Slice 123/152 | Image width 432 mm | CT slice

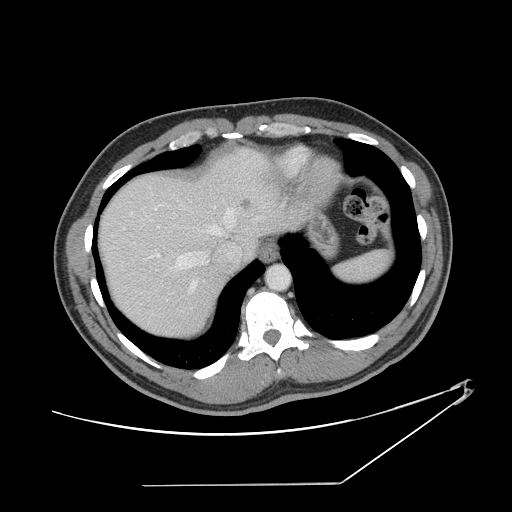

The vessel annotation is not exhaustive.
15 hepatic vessel regions are located at region(207, 225, 223, 234); region(224, 221, 226, 223); region(254, 216, 263, 219); region(171, 253, 193, 269); region(155, 204, 163, 209); region(227, 211, 233, 215); region(155, 250, 159, 256); region(227, 225, 230, 228); region(190, 280, 197, 291); region(130, 212, 132, 215); region(147, 256, 152, 257); region(233, 220, 235, 221); region(145, 214, 146, 217); region(197, 252, 199, 253); region(202, 255, 207, 264). The liver tumor is located at region(241, 198, 252, 208).